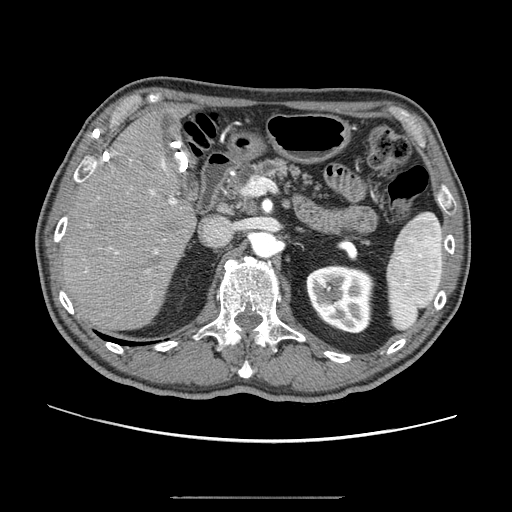
Abdomen, CT slice
The pancreatic tumor is bounded by box=[242, 199, 256, 213]. The pancreas is bounded by box=[231, 159, 323, 197].